Brain
FLAIR MRI.
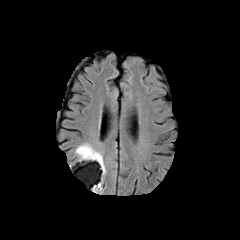
T1-weighted MR image.
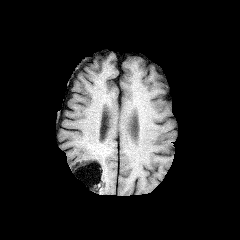
Post-contrast T1-weighted MRI.
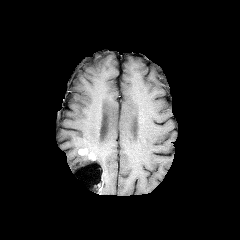
T2-weighted MR image.
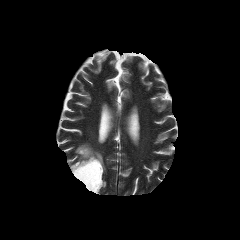
The non-enhancing tumor core is located at [83,156,101,169]. The edema is at [74,142,106,180]. The enhancing tumor lies within [78,148,96,159].